CT slice 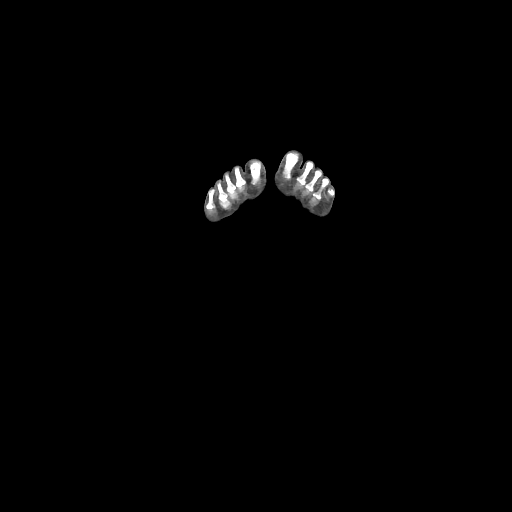
Bone — 321, 178, 328, 189; 250, 161, 260, 184; 218, 167, 245, 207; 206, 190, 213, 210; 283, 153, 297, 178; 297, 162, 321, 192.